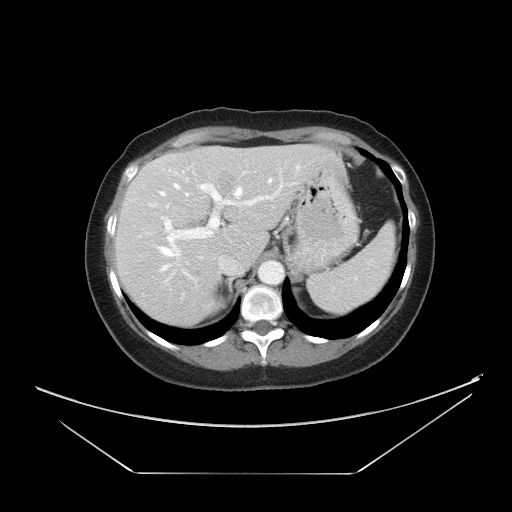

Liver, Computed tomography
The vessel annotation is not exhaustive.
Findings:
- hepatic vessel (principal 15 of 17): region(189, 166, 192, 167); region(160, 191, 164, 195); region(243, 172, 245, 173); region(183, 271, 189, 276); region(149, 203, 156, 206); region(269, 179, 271, 182); region(166, 205, 168, 207); region(219, 257, 236, 274); region(174, 184, 178, 188); region(161, 264, 169, 270); region(234, 187, 242, 196); region(158, 184, 236, 256); region(242, 170, 282, 205); region(186, 178, 187, 180); region(164, 274, 172, 282)
- liver tumor: region(216, 170, 235, 195)